FLAIR magnetic resonance.
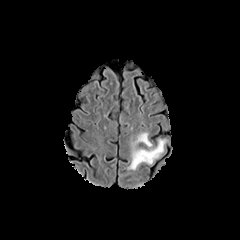
T1-weighted MRI.
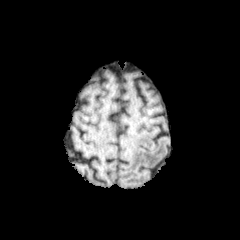
Post-contrast T1-weighted MR.
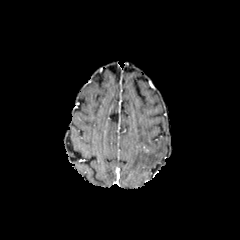
T2-weighted MRI.
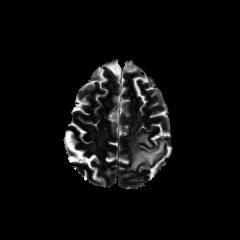
240x240
Edema: bounding box 127, 133, 167, 170.